CT image. Liver.
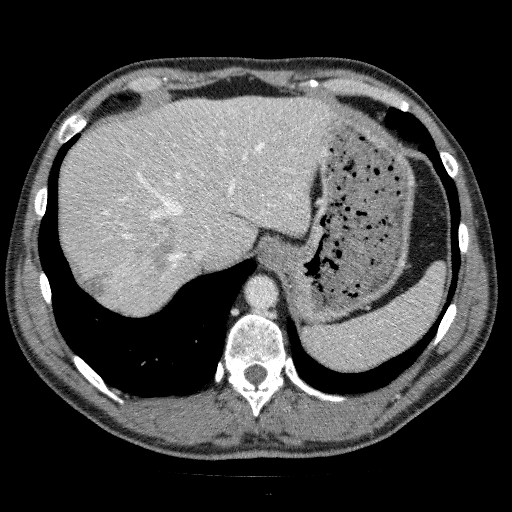 Annotated regions:
* liver: (60, 96, 330, 315)
* liver lesion: (133, 218, 178, 270), (70, 259, 110, 297), (279, 122, 291, 130)